CT scan slice. Image width 410 mm. 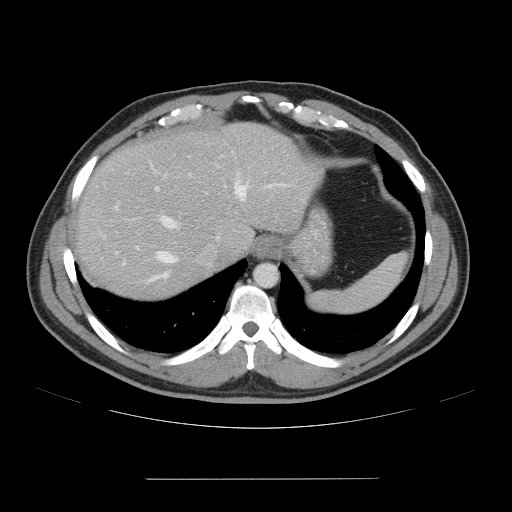
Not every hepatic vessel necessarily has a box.
hepatic vessel: {"x1": 157, "y1": 251, "x2": 176, "y2": 262}, {"x1": 163, "y1": 174, "x2": 165, "y2": 176}, {"x1": 225, "y1": 185, "x2": 226, "y2": 186}, {"x1": 136, "y1": 247, "x2": 137, "y2": 248}, {"x1": 268, "y1": 184, "x2": 287, "y2": 187}, {"x1": 116, "y1": 252, "x2": 117, "y2": 253}, {"x1": 123, "y1": 262, "x2": 124, "y2": 263}, {"x1": 115, "y1": 204, "x2": 118, "y2": 209}, {"x1": 161, "y1": 217, "x2": 175, "y2": 227}, {"x1": 149, "y1": 273, "x2": 167, "y2": 280}, {"x1": 235, "y1": 182, "x2": 247, "y2": 200}, {"x1": 151, "y1": 164, "x2": 152, "y2": 167}, {"x1": 156, "y1": 187, "x2": 158, "y2": 190}, {"x1": 102, "y1": 235, "x2": 105, "y2": 238}